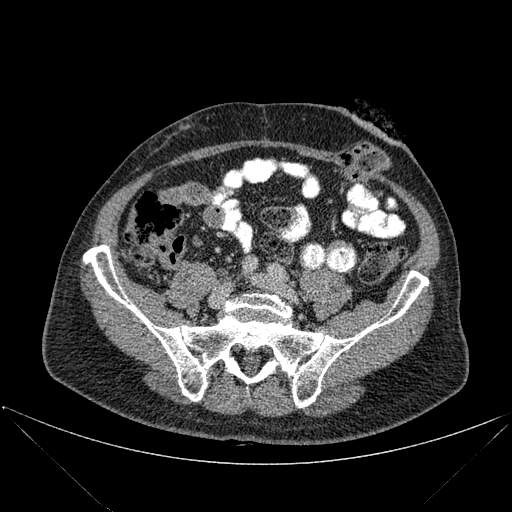 CT image.
Bone — 83:245:428:407.